FLAIR MRI.
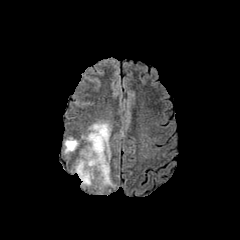
T1-weighted MR.
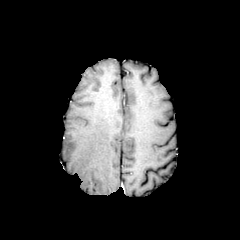
Post-contrast T1-weighted MR.
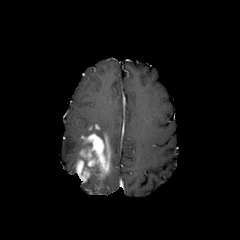
T2-weighted MR image.
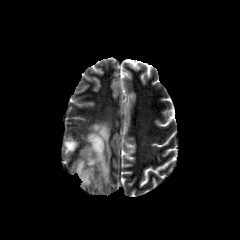
240x240 px | Brain
Edema: (left=64, top=137, right=79, bottom=154), (left=80, top=167, right=94, bottom=186), (left=98, top=172, right=112, bottom=190), (left=87, top=122, right=111, bottom=137).
Non-enhancing tumor core: (left=79, top=156, right=91, bottom=170).
Enhancing tumor: (left=80, top=133, right=110, bottom=178), (left=76, top=160, right=89, bottom=182).